CT
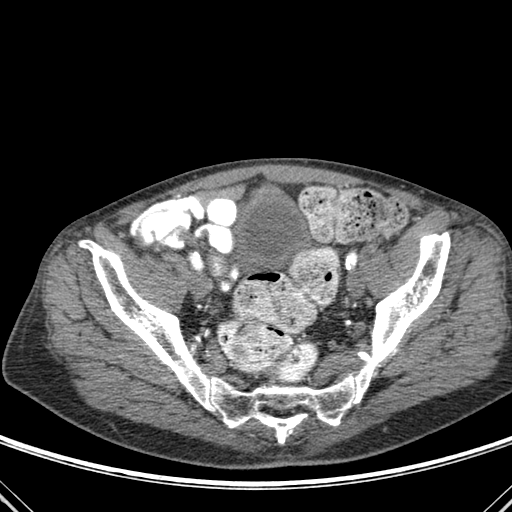

2 bone regions are bounded by [x1=345, y1=256, x2=355, y2=268], [x1=79, y1=232, x2=450, y2=443].